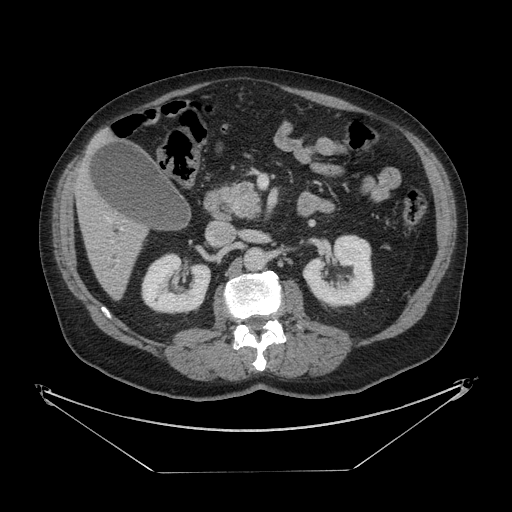 CT slice.
pancreatic tumor: bbox(229, 184, 256, 207) | pancreas: bbox(234, 183, 259, 217)